Image width 373 mm | Computed tomography | Image size 512x512
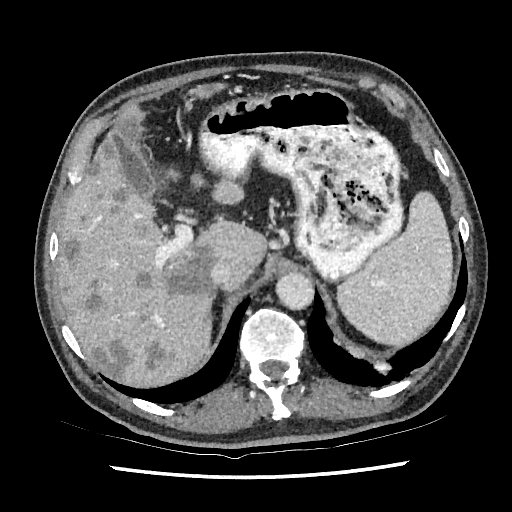 <segmentation>
  <hepatic_lesion>box=[114, 113, 136, 133]; box=[63, 240, 79, 268]; box=[146, 341, 166, 369]; box=[84, 162, 99, 180]; box=[134, 224, 145, 236]; box=[134, 269, 152, 289]; box=[93, 340, 131, 381]; box=[109, 188, 130, 214]; box=[101, 139, 118, 162]; box=[82, 277, 106, 317]; box=[165, 244, 217, 298]; box=[199, 307, 210, 326]; box=[179, 324, 189, 330]</hepatic_lesion>
  <liver>box=[105, 127, 115, 139]; box=[191, 82, 224, 98]; box=[57, 146, 266, 386]; box=[213, 180, 242, 204]; box=[120, 103, 142, 146]; box=[192, 175, 202, 185]</liver>
</segmentation>